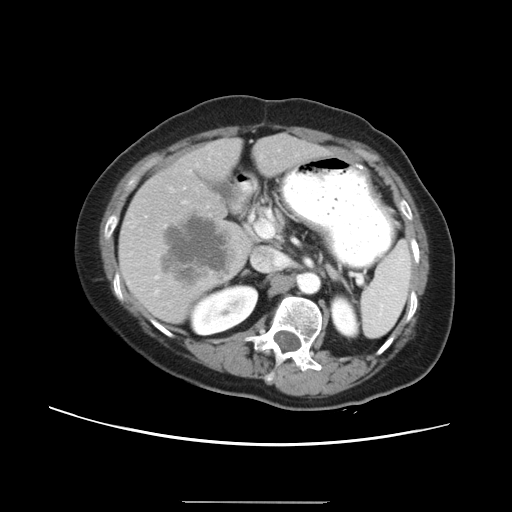

Liver. CT scan slice. 512x512.
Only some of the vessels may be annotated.
The hepatic vessel is located at [x1=155, y1=275, x2=157, y2=278]. The liver tumor is bounded by [x1=163, y1=214, x2=228, y2=282].